FLAIR MRI.
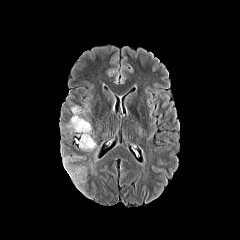
T1-weighted MR image.
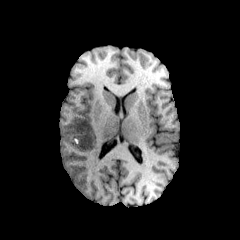
Post-contrast T1-weighted magnetic resonance.
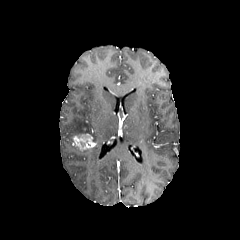
T2-weighted MR image.
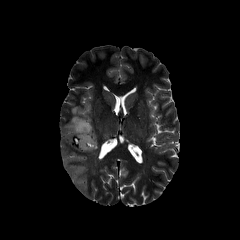
Segmented structures:
* edema: bbox(62, 155, 74, 166); bbox(66, 106, 91, 134); bbox(67, 166, 85, 182); bbox(83, 141, 103, 168)
* enhancing tumor: bbox(73, 133, 95, 153)